MR; Heart
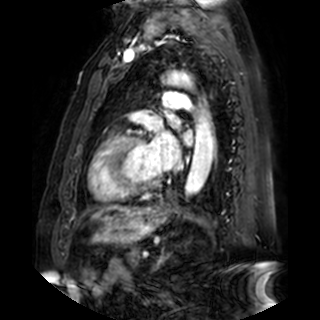
3 left atrium regions are located at bbox(145, 126, 180, 170); bbox(170, 117, 180, 127); bbox(181, 131, 193, 144).